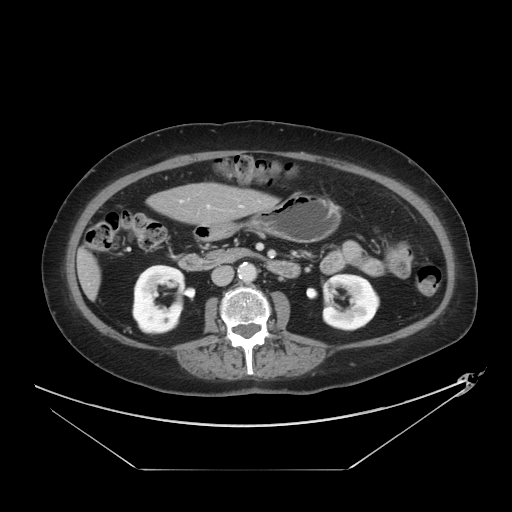
512x512 px, Abdomen, CT scan slice
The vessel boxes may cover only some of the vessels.
The hepatic vessel is bounded by <bbox>240, 205, 242, 207</bbox>.